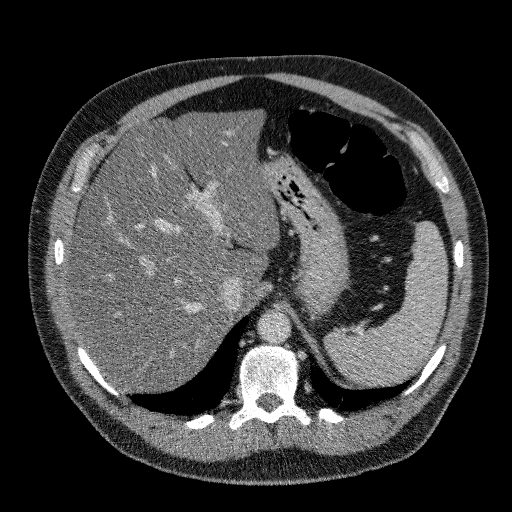

CT slice, 512x512, Liver
Segmented structures:
* liver: box(69, 110, 277, 391)